Slice 99/155 | Image size 240x240 | Image width 240 mm
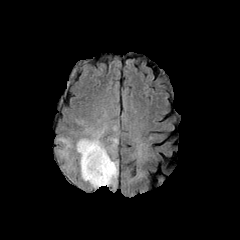
FLAIR MR image.
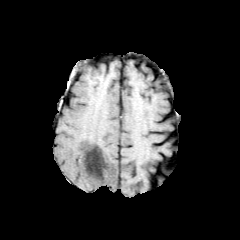
Same slice, T1-weighted MR image.
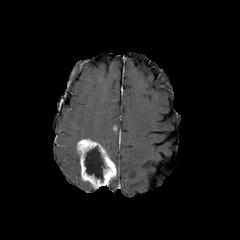
Post-contrast T1-weighted MR image.
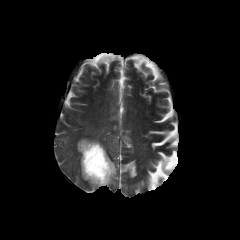
Same slice, T2-weighted MR.
Findings:
• non-enhancing tumor core: [x1=84, y1=146, x2=106, y2=182]
• edema: [x1=55, y1=108, x2=120, y2=190]
• enhancing tumor: [x1=77, y1=139, x2=117, y2=187]